Slice index 123, Computed tomography 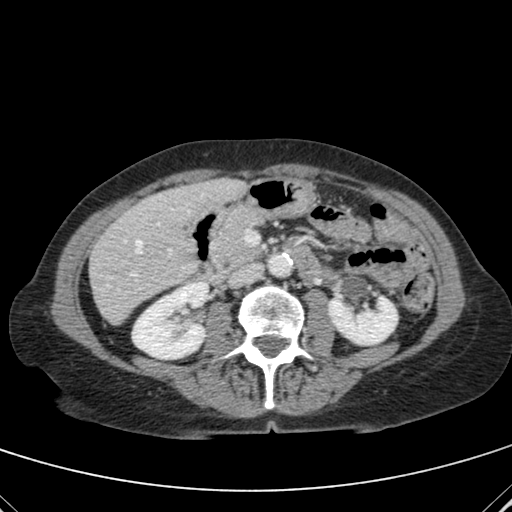
Kidney — bbox(133, 283, 206, 358); bbox(329, 297, 397, 344).
Liver — bbox(90, 178, 245, 322).